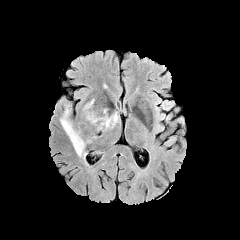
FLAIR MRI.
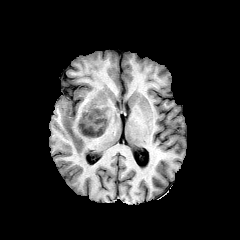
T1-weighted MR of the same slice.
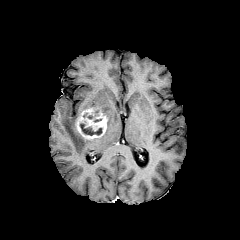
Post-contrast T1-weighted MR.
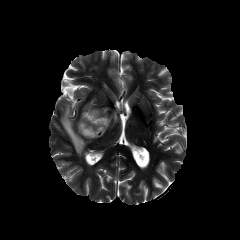
T2-weighted magnetic resonance.
Head
edema:
  - [x1=60, y1=104, x2=87, y2=157]
  - [x1=107, y1=112, x2=120, y2=128]
  - [x1=83, y1=99, x2=94, y2=109]
enhancing_tumor:
  - [x1=77, y1=108, x2=107, y2=138]
non-enhancing_tumor_core:
  - [x1=80, y1=123, x2=102, y2=135]